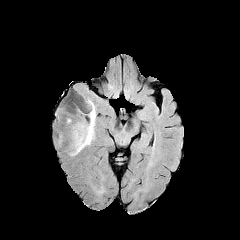
FLAIR MR image.
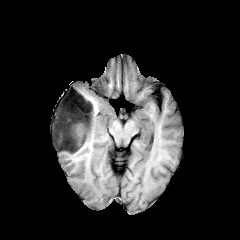
T1-weighted magnetic resonance.
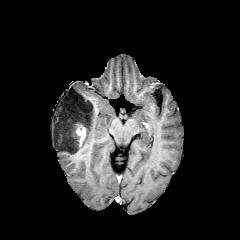
Post-contrast T1-weighted MR image.
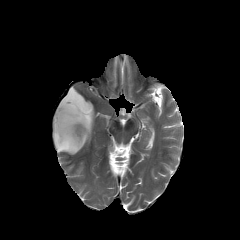
T2-weighted MR image of the same slice.
non-enhancing tumor core: l=54, t=96, r=92, b=153 | enhancing tumor: l=75, t=124, r=86, b=146 | edema: l=69, t=105, r=96, b=155